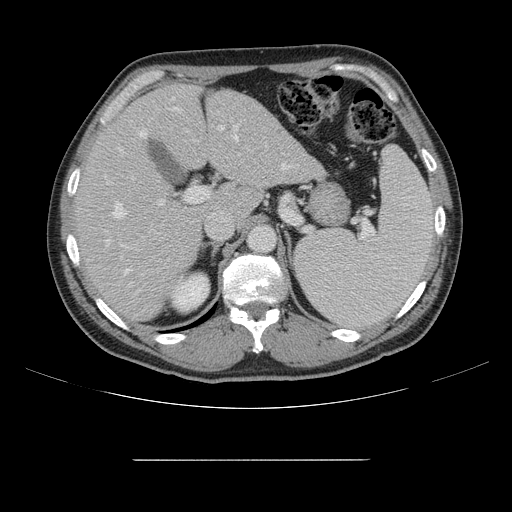

CT image
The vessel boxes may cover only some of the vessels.
Most prominent 15 of 16 hepatic vessel regions: left=118, top=146, right=123, bottom=152; left=234, top=134, right=237, bottom=139; left=185, top=186, right=209, bottom=202; left=124, top=269, right=128, bottom=274; left=113, top=202, right=126, bottom=217; left=234, top=123, right=239, bottom=131; left=121, top=256, right=122, bottom=258; left=171, top=107, right=179, bottom=110; left=107, top=181, right=110, bottom=183; left=282, top=163, right=292, bottom=169; left=129, top=283, right=130, bottom=286; left=120, top=244, right=126, bottom=247; left=106, top=241, right=109, bottom=246; left=219, top=126, right=223, bottom=130; left=157, top=200, right=163, bottom=204.